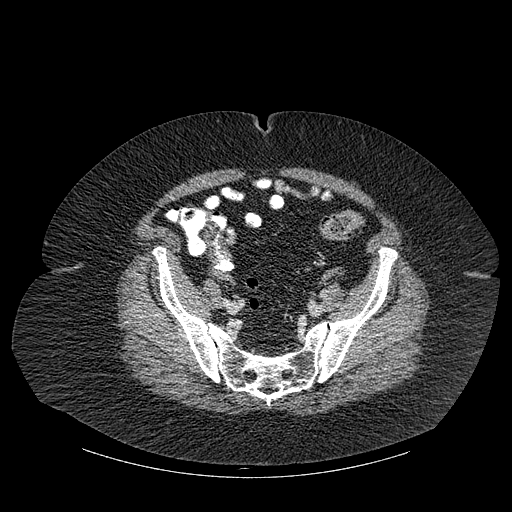 Image size 512x512, CT
Bone = {"x1": 222, "y1": 188, "x2": 237, "y2": 198}, {"x1": 152, "y1": 246, "x2": 397, "y2": 405}.